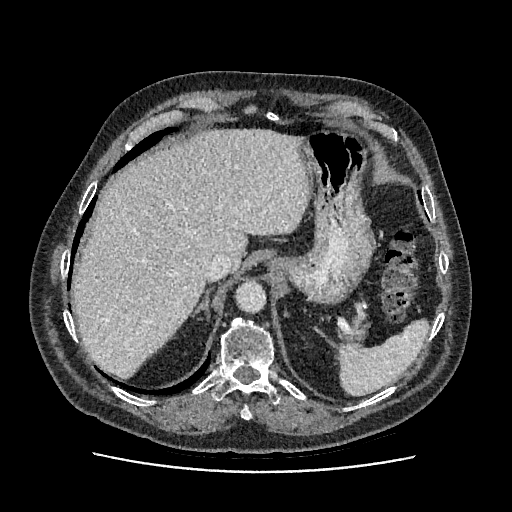 CT image.
{
  "liver": [
    "[x1=73, y1=129, x2=307, y2=378]"
  ]
}